Field of view 380 mm wide, 2.50 mm slice spacing | Slice 91/168 | CT | Abdomen 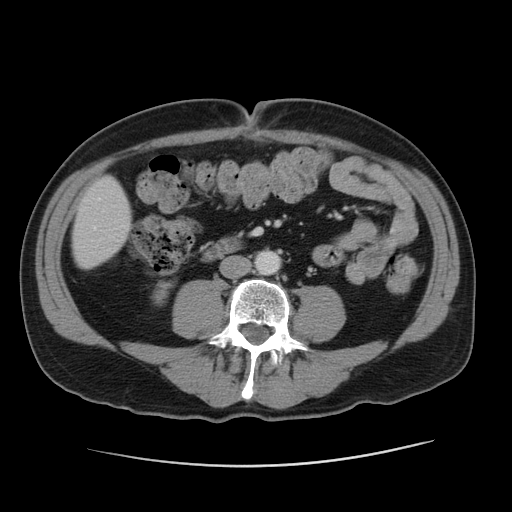

The liver is bounded by <bbox>71, 180, 132, 267</bbox>.